CT scan slice | Slice 416 of 917 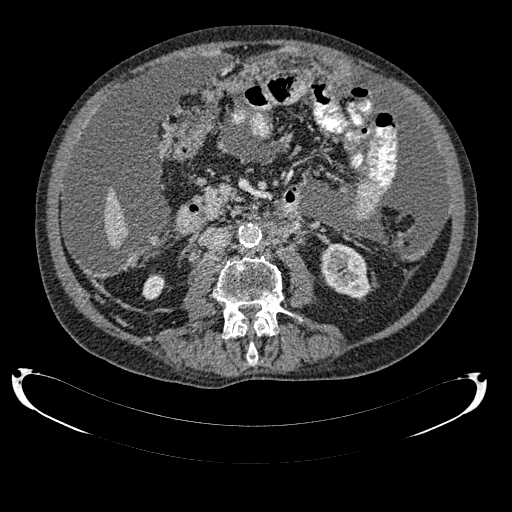

liver:
  - [104, 188, 126, 247]
kidney:
  - [143, 275, 163, 299]
  - [322, 244, 369, 297]